Head | Image width 240 mm | Slice 55 of 155
FLAIR MRI.
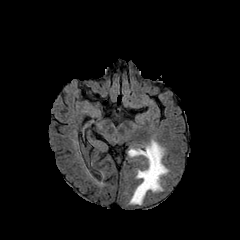
T1-weighted MR.
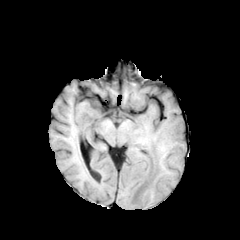
Post-contrast T1-weighted magnetic resonance.
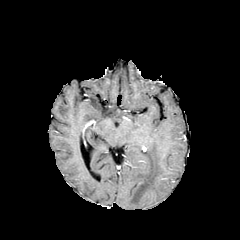
T2-weighted MR image.
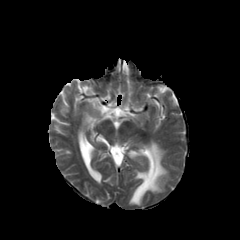
edema:
  - 128, 139, 168, 205